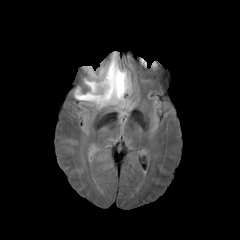
FLAIR MR image.
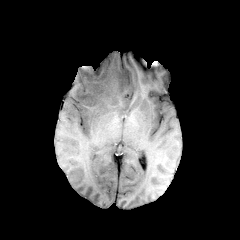
T1-weighted MRI.
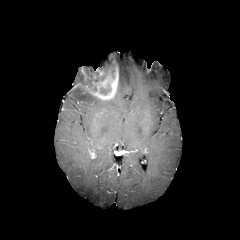
Post-contrast T1-weighted magnetic resonance.
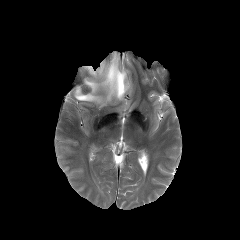
T2-weighted magnetic resonance.
enhancing_tumor:
  - 88:68:118:100
non-enhancing_tumor_core:
  - 79:55:119:94
  - 100:87:110:94
edema:
  - 73:51:134:117